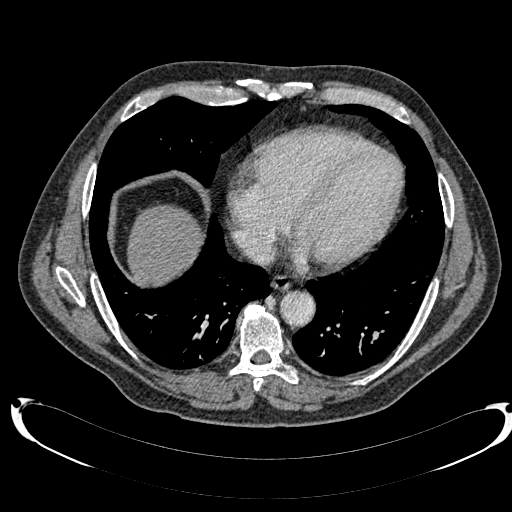
Abdomen | 512x512 | Computed tomography
* liver: bbox=[127, 206, 200, 283]